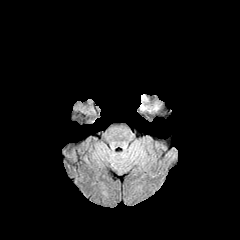
FLAIR MR.
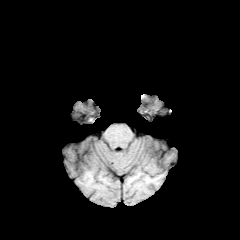
T1-weighted magnetic resonance of the same slice.
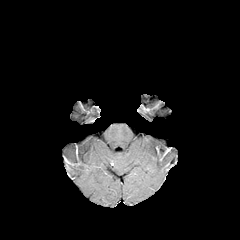
Post-contrast T1-weighted MRI.
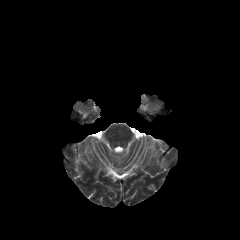
T2-weighted magnetic resonance of the same slice.
Head.
Edema — <box>141,94,148,104</box>.